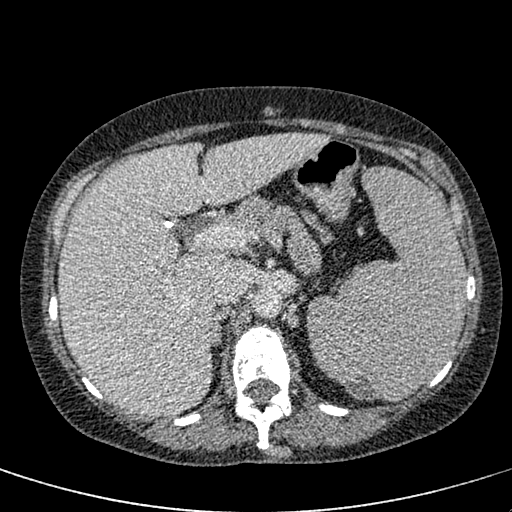

CT slice.

The liver appears at 59:134:326:415.